FLAIR MR image.
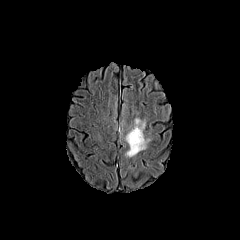
T1-weighted MR image.
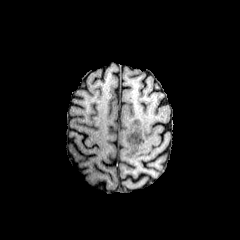
Post-contrast T1-weighted magnetic resonance.
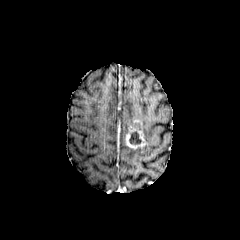
T2-weighted MR image.
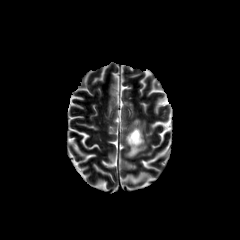
<segmentation>
  <enhancing_tumor>x1=125, y1=127, x2=147, y2=149</enhancing_tumor>
  <non-enhancing_tumor_core>x1=128, y1=122, x2=145, y2=144; x1=128, y1=147, x2=140, y2=155</non-enhancing_tumor_core>
</segmentation>